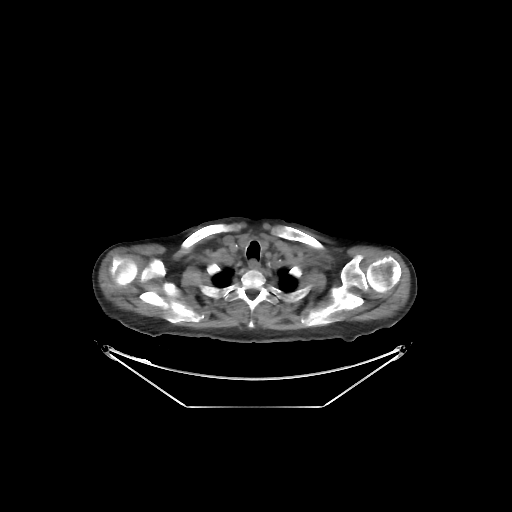
Image size 512x512, CT image, Thorax
8 bone regions are located at [x1=232, y1=270, x2=270, y2=312], [x1=182, y1=224, x2=231, y2=249], [x1=302, y1=255, x2=400, y2=325], [x1=110, y1=257, x2=165, y2=287], [x1=200, y1=285, x2=210, y2=294], [x1=208, y1=263, x2=219, y2=273], [x1=277, y1=226, x2=322, y2=248], [x1=139, y1=284, x2=203, y2=322]. 3 lung regions appear at [x1=211, y1=267, x2=234, y2=287], [x1=277, y1=267, x2=298, y2=292], [x1=246, y1=241, x2=259, y2=260].